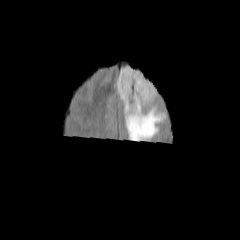
FLAIR MR image.
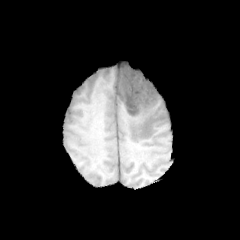
T1-weighted MR.
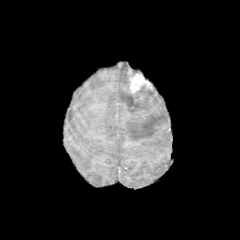
Post-contrast T1-weighted magnetic resonance.
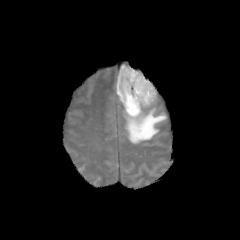
T2-weighted magnetic resonance of the same slice.
The edema is bounded by (116, 64, 167, 142). The enhancing tumor appears at (125, 67, 152, 97). The non-enhancing tumor core is at (134, 85, 155, 103).